35x52; MR image; Medial temporal lobe; Field of view 35x52 mm 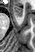

Anterior hippocampus: 13,5,22,16.